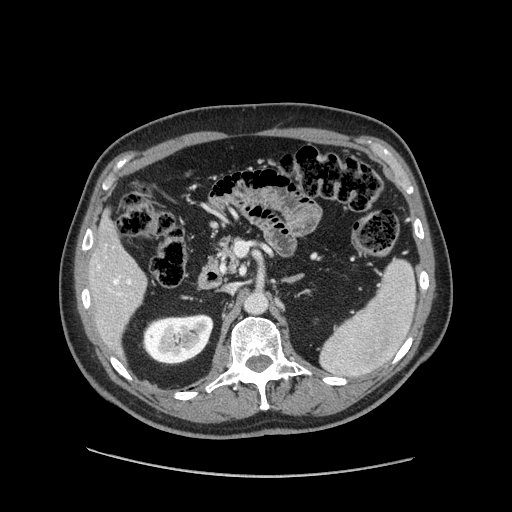
CT image | Image size 512x512

pancreas: {"x1": 207, "y1": 258, "x2": 219, "y2": 271}, {"x1": 221, "y1": 239, "x2": 238, "y2": 271}